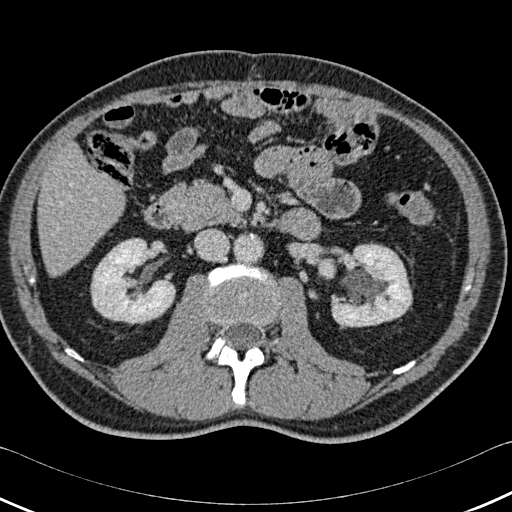 CT

kidney:
  - x1=91 y1=239 x2=174 y2=322
  - x1=332 y1=245 x2=411 y2=326
  - x1=319 y1=260 x2=333 y2=277
liver:
  - x1=38 y1=147 x2=124 y2=274
bone:
  - x1=207 y1=338 x2=263 y2=405
  - x1=66 y1=349 x2=82 y2=360
  - x1=205 y1=264 x2=278 y2=323
  - x1=393 y1=361 x2=414 y2=373